Abdomen; Image width 444 mm; Computed tomography; 512x512 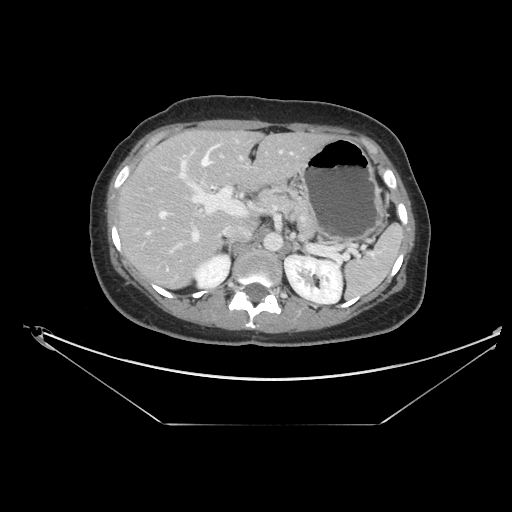 Pancreas at box=[260, 184, 318, 236].